MRI slice. Heart. Slice 114/130. 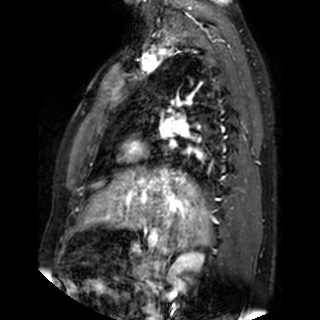
<segmentation>
  <left_atrium>(x1=160, y1=127, x2=169, y2=134)</left_atrium>
</segmentation>